Field of view 240 mm wide, 1.00 mm slice spacing; Slice 105/155
FLAIR MRI.
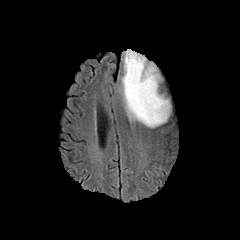
T1-weighted magnetic resonance.
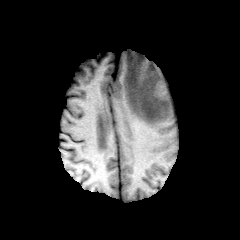
Post-contrast T1-weighted MR.
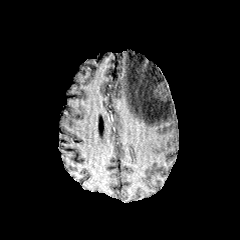
T2-weighted magnetic resonance.
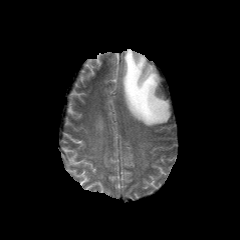
{
  "edema": [
    "x1=121 y1=49 x2=170 y2=127"
  ]
}